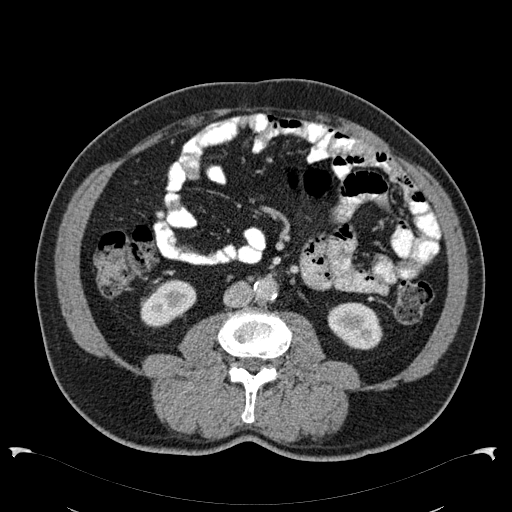
Abdomen; CT scan slice
2 kidney regions are bounded by 141,280,195,326; 328,303,382,349.